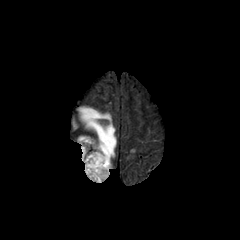
FLAIR MRI.
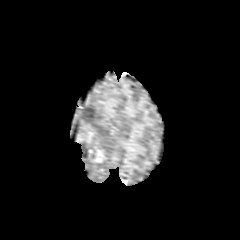
T1-weighted MR.
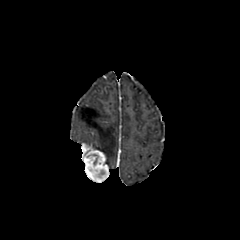
Post-contrast T1-weighted MR.
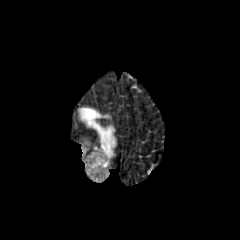
Same slice, T2-weighted magnetic resonance.
• enhancing tumor: bbox=[80, 141, 109, 182]
• edema: bbox=[78, 107, 116, 167]; bbox=[78, 136, 91, 141]